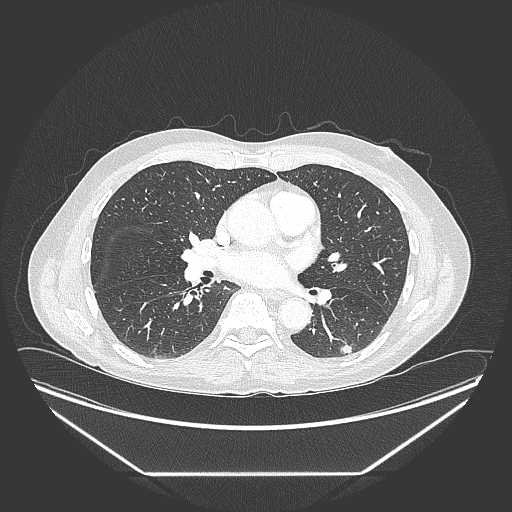
512x512 px. CT slice.

Lung tumor = [340,339,353,354].